Slice index 60. Brain.
FLAIR MR image.
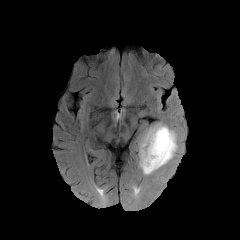
T1-weighted MR.
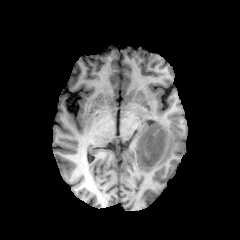
Post-contrast T1-weighted MRI.
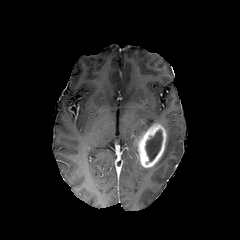
T2-weighted magnetic resonance.
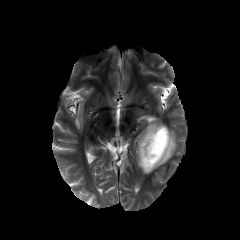
The non-enhancing tumor core is bounded by 145,129,162,161. The edema is located at 137,122,178,175. The enhancing tumor is located at 135,123,166,168.